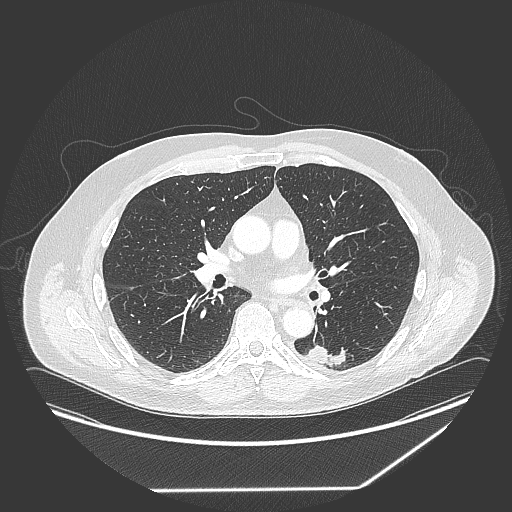 CT. Lung.
The lung tumor lies within [x1=304, y1=342, x2=346, y2=367].